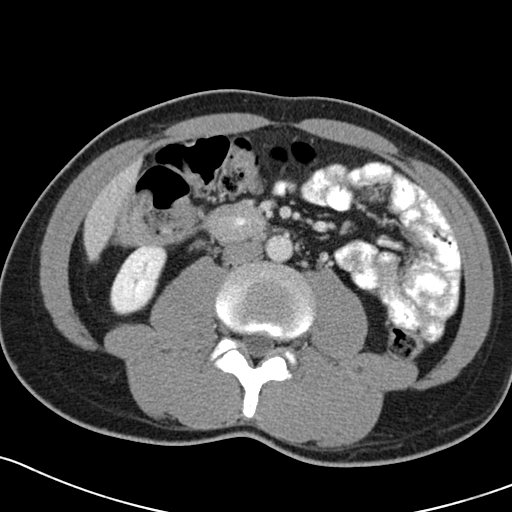

CT image.

Annotated regions:
* colon tumor: [113,192,196,246]